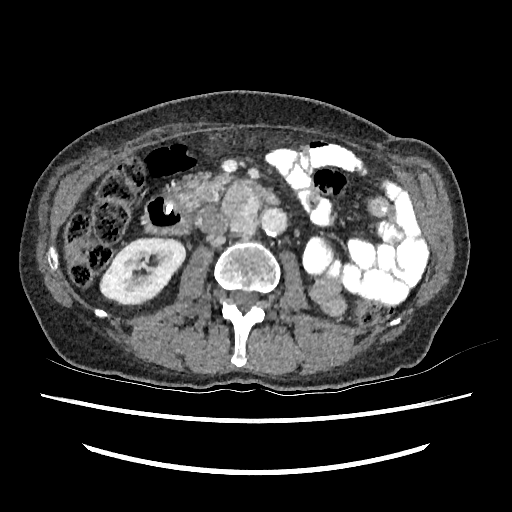
Abdomen, Computed tomography
* kidney: [101,238,185,303]